Image width 369 mm | CT slice 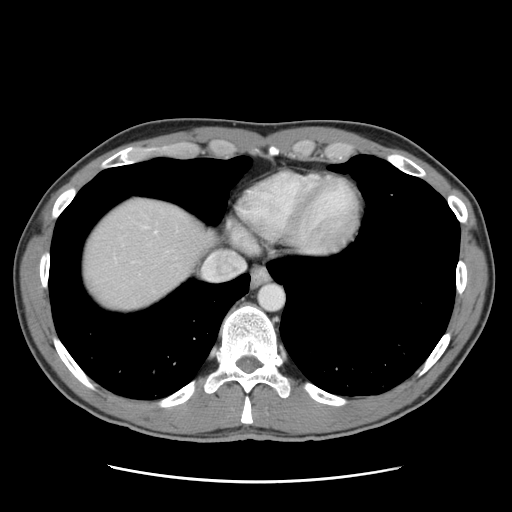
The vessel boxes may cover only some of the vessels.
The hepatic vessel appears at [144,226,146,227].